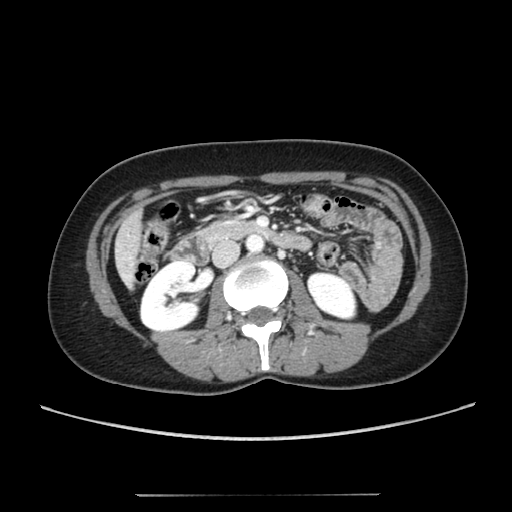
CT image; Liver
<segmentation>
  <kidney>(x1=141, y1=261, x2=196, y2=330), (x1=308, y1=274, x2=354, y2=317)</kidney>
  <liver>(x1=113, y1=207, x2=143, y2=292)</liver>
</segmentation>